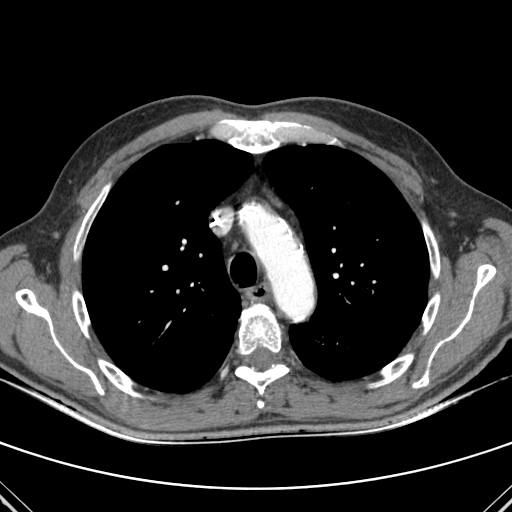
512x512, Computed tomography
lung:
  - [263,144,429,381]
  - [82,140,253,393]
bone:
  - [238,304,280,355]
  - [15,289,104,394]
  - [428,264,495,365]
  - [74,183,109,260]
  - [219,119,298,153]
  - [423,222,439,277]
  - [412,371,428,388]
  - [72,290,89,337]
  - [422,293,439,333]
  - [235,364,289,394]
  - [376,354,413,386]
  - [98,359,140,396]